Head
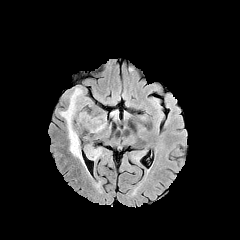
FLAIR MR image.
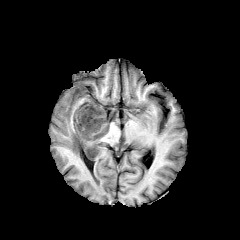
T1-weighted MRI.
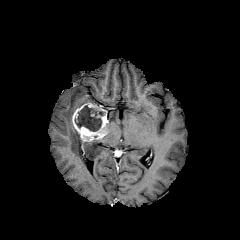
Post-contrast T1-weighted magnetic resonance.
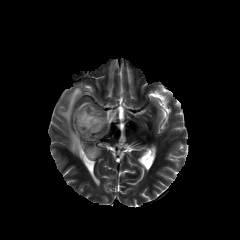
T2-weighted MRI.
Edema = (x1=58, y1=87, x2=84, y2=163), (x1=110, y1=110, x2=118, y2=120), (x1=85, y1=145, x2=103, y2=160).
Non-enhancing tumor core = (x1=75, y1=105, x2=104, y2=131).
Enhancing tumor = (x1=72, y1=102, x2=110, y2=141).